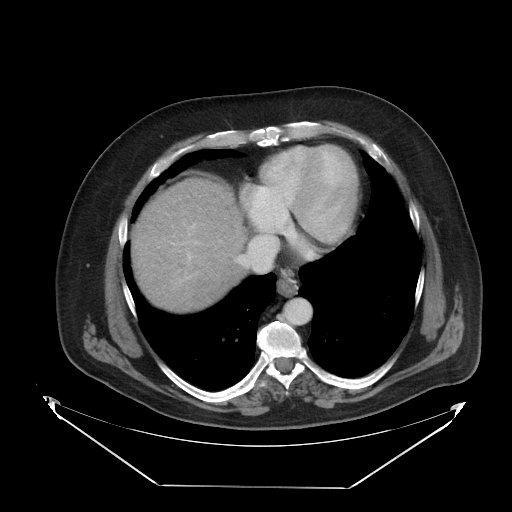

Abdomen, 512x512 px, CT image
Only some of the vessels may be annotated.
Hepatic vessel = box=[235, 182, 284, 271]; box=[170, 223, 201, 263]; box=[271, 169, 282, 178].